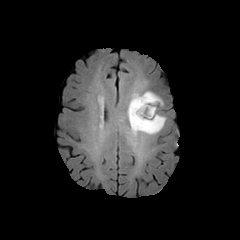
FLAIR magnetic resonance.
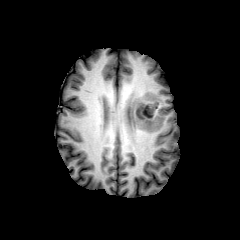
T1-weighted magnetic resonance.
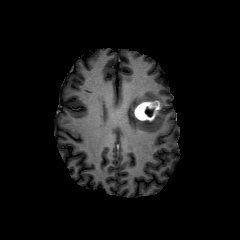
Post-contrast T1-weighted magnetic resonance.
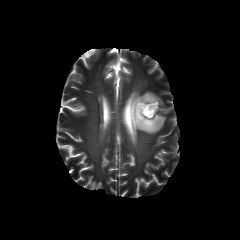
T2-weighted MR.
Brain
Enhancing tumor = [x1=133, y1=100, x2=159, y2=121].
Non-enhancing tumor core = [x1=145, y1=107, x2=153, y2=116].
Edema = [x1=128, y1=91, x2=166, y2=135].